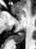

36x49; MR

Annotated regions:
• posterior hippocampus: 13 32 23 43